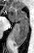 MRI slice, Image size 34x53

The posterior hippocampus appears at region(13, 21, 28, 46). The anterior hippocampus appears at region(10, 7, 28, 21).